CT image

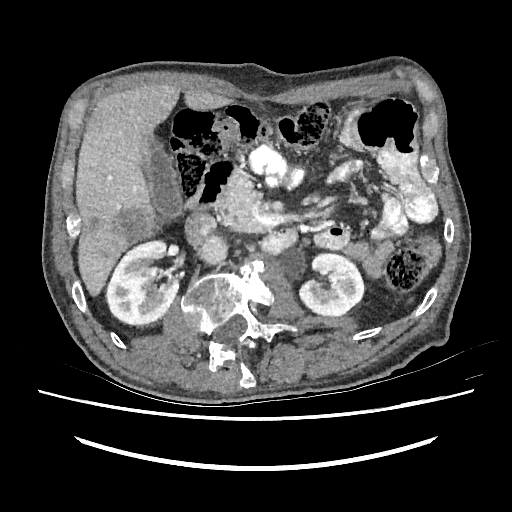 {"liver": ["l=76, t=85, r=179, b=238", "l=184, t=90, r=233, b=110", "l=78, t=228, r=133, b=296"], "kidney": ["l=300, t=254, r=363, b=315", "l=107, t=241, r=178, b=324"], "focal_liver_lesion": ["l=83, t=207, r=151, b=243"]}